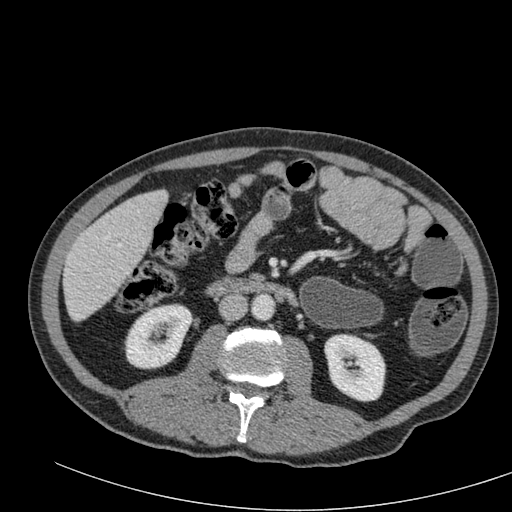
512x512. CT.

2 kidney regions are located at bbox=[126, 305, 191, 367]; bbox=[325, 335, 384, 400]. The liver is located at bbox=[63, 190, 166, 320].